CT slice; Abdomen; 512x512 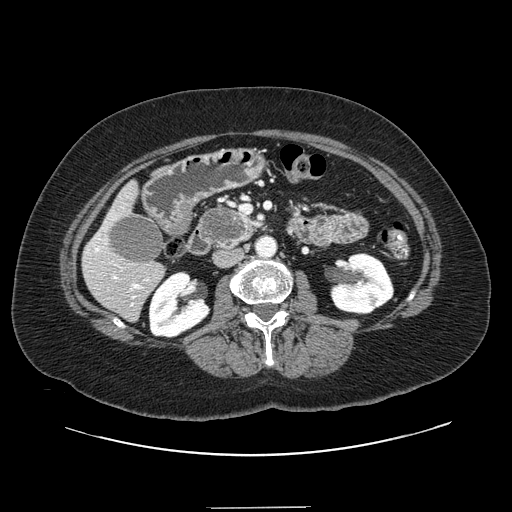

The pancreas is located at <box>198,206,255,250</box>. The pancreatic tumor appears at <box>200,208,245,244</box>.